FLAIR MR.
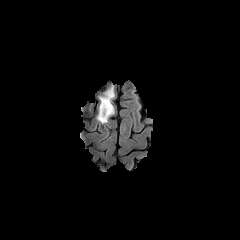
T1-weighted MR image.
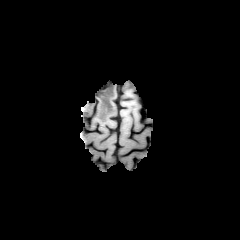
Post-contrast T1-weighted magnetic resonance.
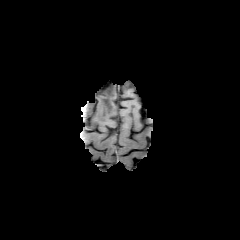
T2-weighted MRI.
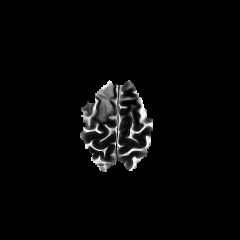
Image size 240x240.
The edema appears at (97, 85, 114, 122).